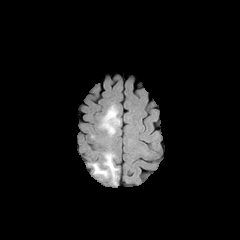
FLAIR MRI.
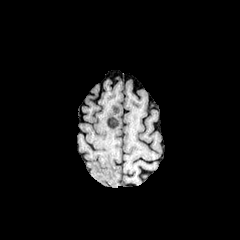
Same slice, T1-weighted magnetic resonance.
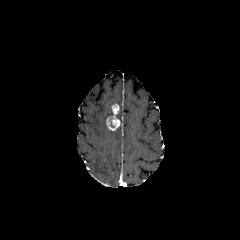
Post-contrast T1-weighted MR image of the same slice.
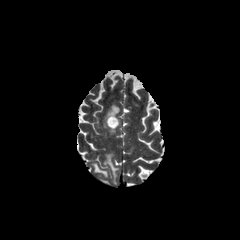
Same slice, T2-weighted MR image.
Head | 240x240
<segmentation>
  <enhancing_tumor>(106, 103, 120, 130)</enhancing_tumor>
  <edema>(98, 106, 115, 136), (89, 163, 108, 175), (104, 153, 118, 183)</edema>
</segmentation>